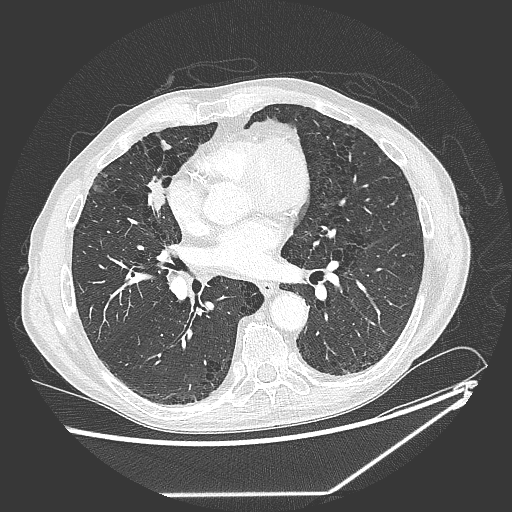 CT; Thorax; Image size 512x512
Lung tumor — 144, 175, 172, 223.